Slice index 102; Image width 240 mm
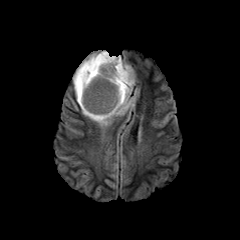
FLAIR MRI.
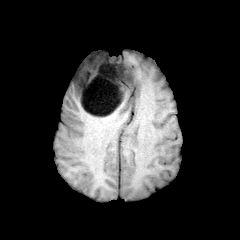
T1-weighted MR image.
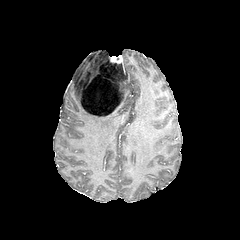
Post-contrast T1-weighted MR image.
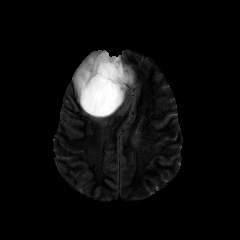
T2-weighted MRI of the same slice.
Findings:
- edema: box=[72, 51, 135, 125]
- enhancing tumor: box=[109, 56, 124, 72]
- non-enhancing tumor core: box=[80, 54, 131, 115]